FLAIR MR image.
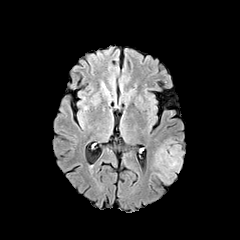
T1-weighted MR image.
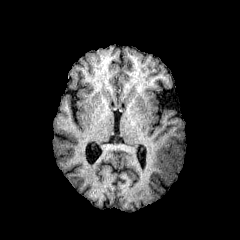
Post-contrast T1-weighted MR image.
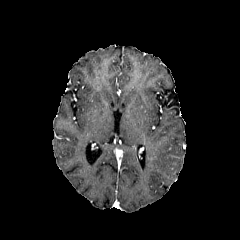
T2-weighted MRI.
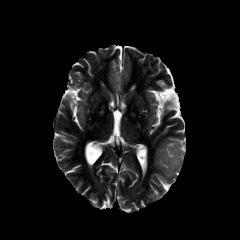
240x240. Brain.
Annotated regions:
- edema: [151, 137, 176, 184]
- non-enhancing tumor core: [162, 141, 184, 177]